512x512 px, CT 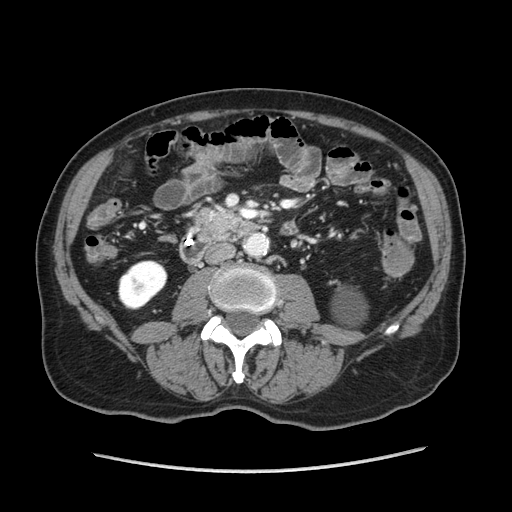
pancreas: [198,210,239,231]